FLAIR MR.
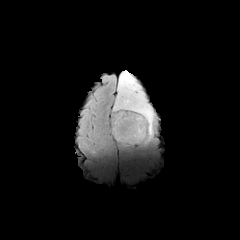
T1-weighted MRI.
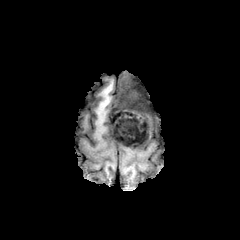
Post-contrast T1-weighted MRI.
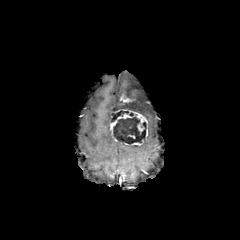
T2-weighted magnetic resonance.
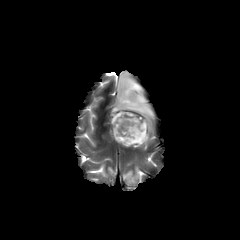
240x240, Head
{"edema": ["[117,70,154,135]"], "non-enhancing_tumor_core": ["[111,94,135,122]", "[113,114,146,145]"], "enhancing_tumor": ["[122,109,147,139]", "[109,120,117,141]", "[120,94,132,102]"]}